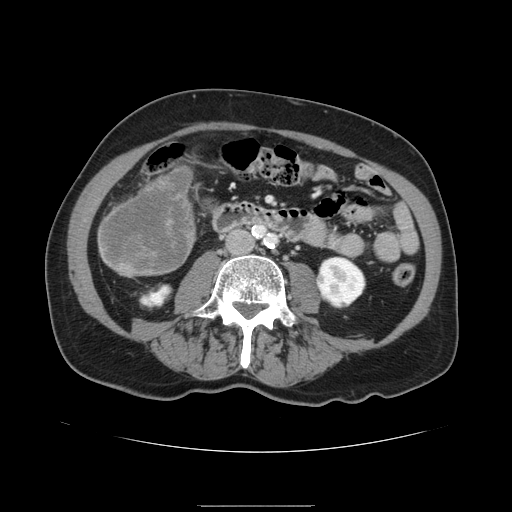
Liver, Image size 512x512, CT slice
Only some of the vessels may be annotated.
Findings:
• liver tumor: x1=101 y1=172 x2=191 y2=273